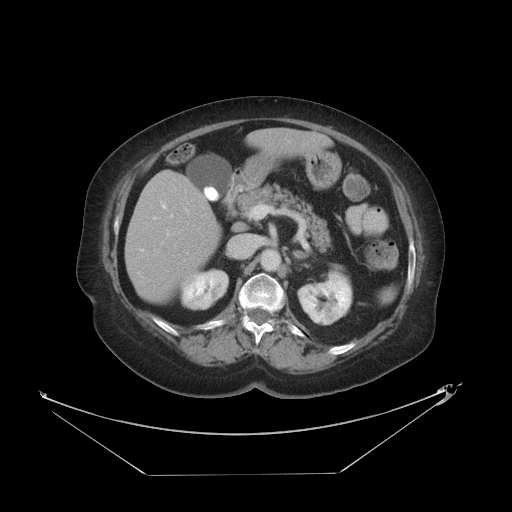
Image size 512x512, Liver, CT scan slice
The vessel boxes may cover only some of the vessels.
<segmentation>
  <hepatic_vessel>bbox=[249, 204, 260, 218]; bbox=[167, 233, 168, 234]</hepatic_vessel>
</segmentation>